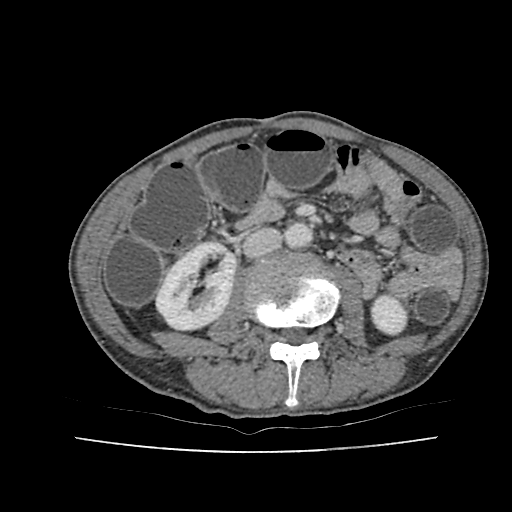

Computed tomography
2 kidney regions are bounded by <box>156,243,235,329</box>, <box>372,297,405,332</box>.